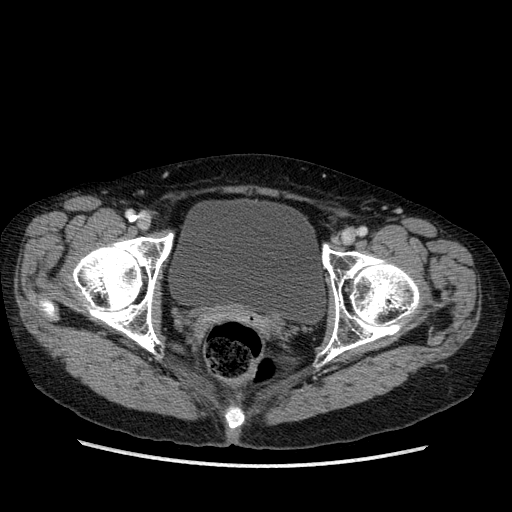 512x512 px, Pelvis, CT slice
The urinary bladder lies within 168, 198, 328, 325.